Image width 485 mm, Slice 136 of 258, Computed tomography

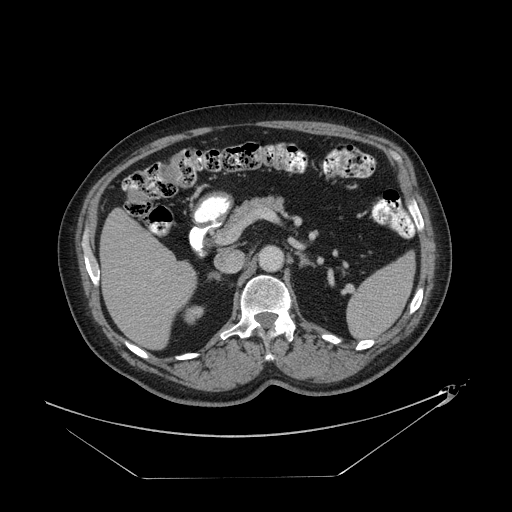

Segmented structures:
* colon tumor: bbox(159, 153, 182, 182)